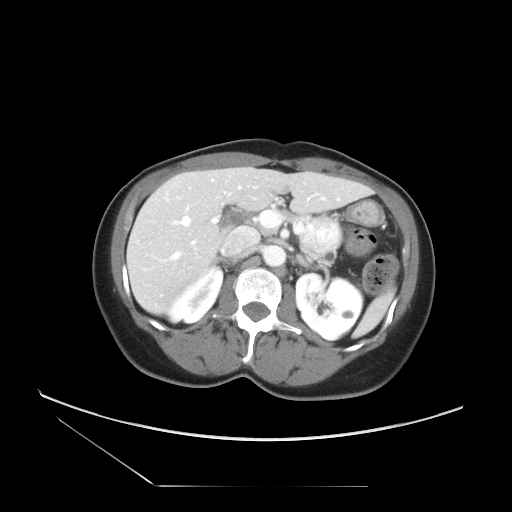

CT scan slice
The pancreatic tumor lies within (x1=300, y1=216, x2=341, y2=258). 2 pancreas regions are located at (x1=301, y1=214, x2=341, y2=231), (x1=310, y1=249, x2=337, y2=265).